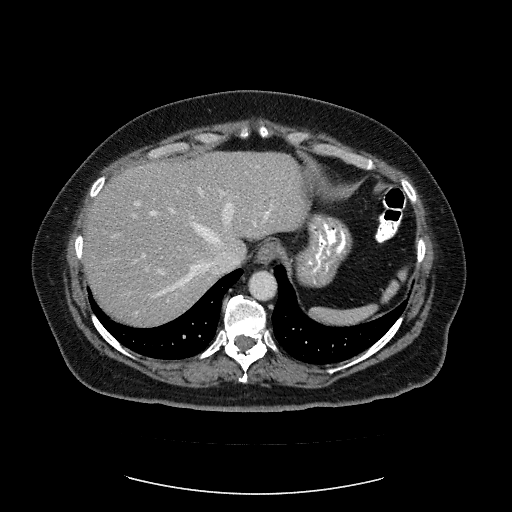
CT
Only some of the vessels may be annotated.
Most prominent 15 of 22 hepatic vessel regions — x1=191 y1=265 x2=196 y2=269, x1=135 y1=201 x2=140 y2=205, x1=264 y1=208 x2=272 y2=220, x1=158 y1=269 x2=164 y2=273, x1=191 y1=215 x2=193 y2=220, x1=220 y1=190 x2=225 y2=196, x1=193 y1=224 x2=219 y2=242, x1=198 y1=187 x2=203 y2=194, x1=199 y1=261 x2=209 y2=269, x1=263 y1=225 x2=291 y2=234, x1=133 y1=214 x2=136 y2=217, x1=224 y1=203 x2=233 y2=224, x1=114 y1=233 x2=122 y2=236, x1=154 y1=271 x2=194 y2=295, x1=151 y1=211 x2=156 y2=214.